Head | Image width 240 mm | Slice 58/155
FLAIR MR image.
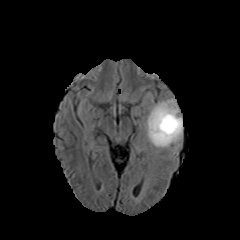
T1-weighted MR.
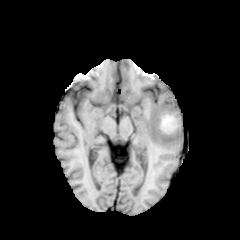
Post-contrast T1-weighted MR.
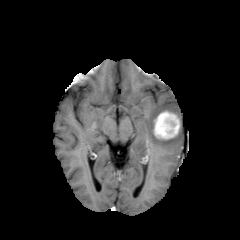
T2-weighted magnetic resonance.
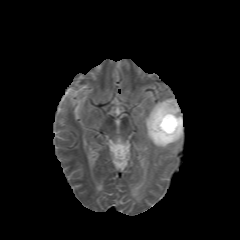
Segmented structures:
- edema: <box>140,96,182,153</box>
- enhancing tumor: <box>160,114,177,132</box>
- non-enhancing tumor core: <box>156,112,173,135</box>, <box>155,102,170,113</box>